Image size 512x512. CT image. 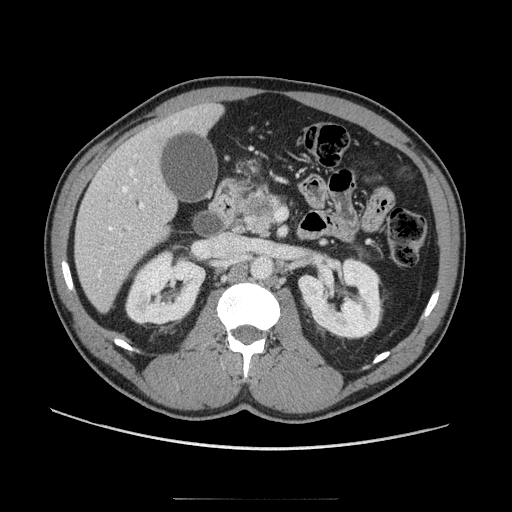 {"pancreatic_tumor": ["rect(242, 194, 275, 218)"], "pancreas": ["rect(241, 192, 279, 236)"]}